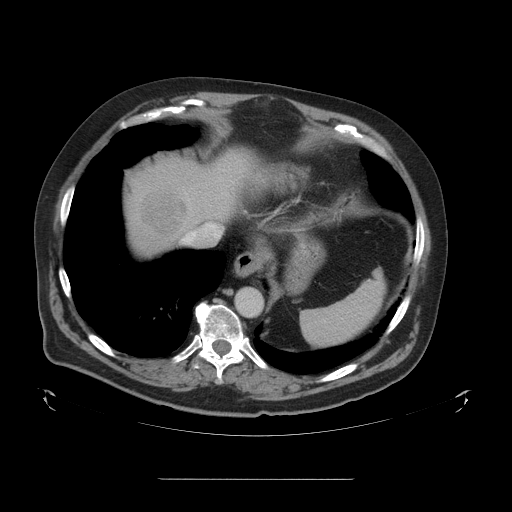

Computed tomography

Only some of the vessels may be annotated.
Liver tumor at rect(141, 190, 187, 234).
Hepatic vessel at rect(207, 222, 212, 223); rect(182, 224, 213, 243).